Slice index 49 | Brain
FLAIR MR image.
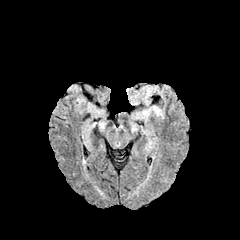
T1-weighted MR image.
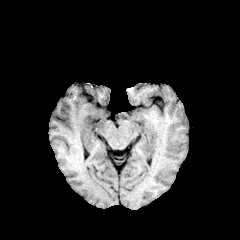
Post-contrast T1-weighted magnetic resonance.
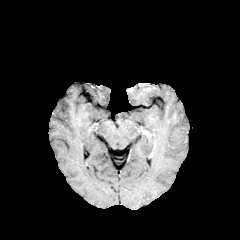
T2-weighted MR image.
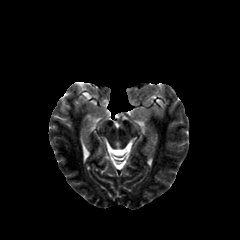
Edema = [142, 85, 163, 97], [130, 106, 157, 123].